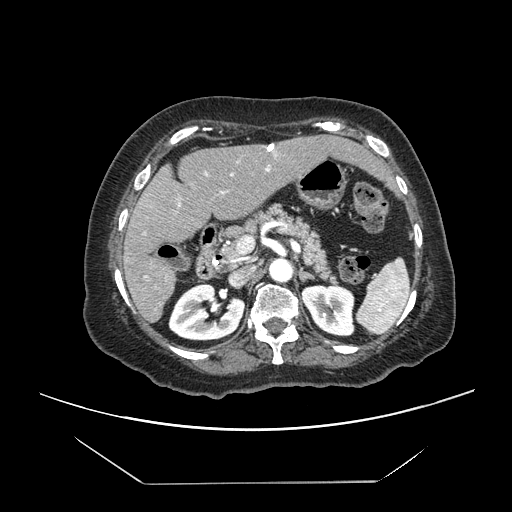 CT slice | 512x512 px
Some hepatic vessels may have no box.
hepatic vessel: region(237, 236, 253, 254)